512x512; Field of view 381 mm wide, 0.80 mm slice spacing; CT scan slice; Slice 458 of 826 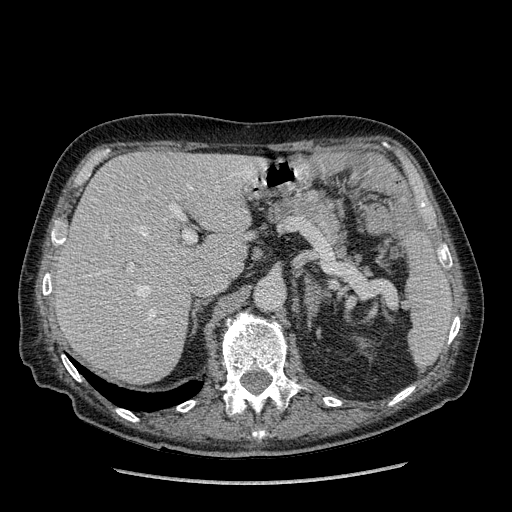
The liver appears at (56, 152, 258, 384).